512x512 px, CT slice, Slice 178 of 217, Abdomen
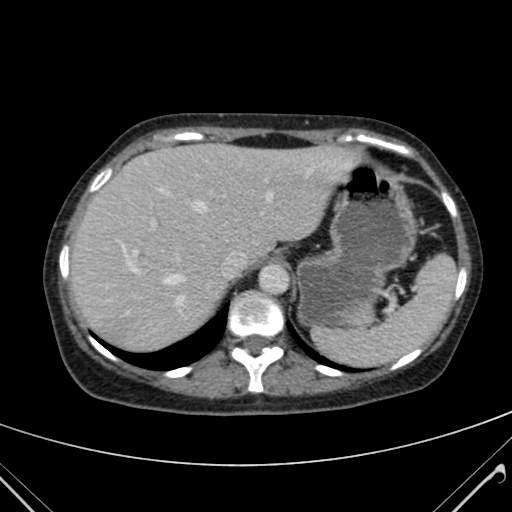 The liver is located at bbox(71, 144, 355, 350).